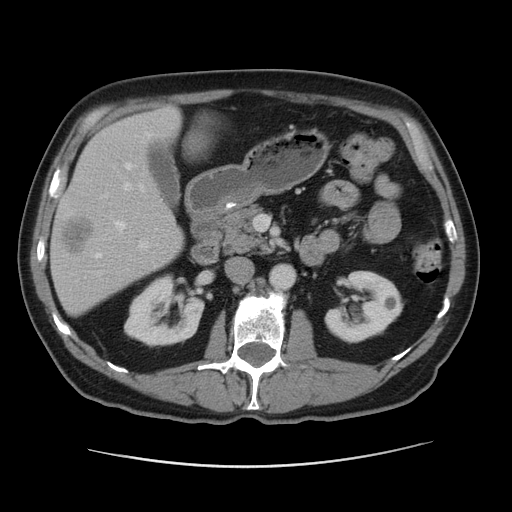 CT slice
<segmentation>
  <hepatic_lesion>61:217:93:255</hepatic_lesion>
  <kidney>324:271:402:342, 126:277:202:344</kidney>
  <liver>50:109:181:311</liver>
</segmentation>